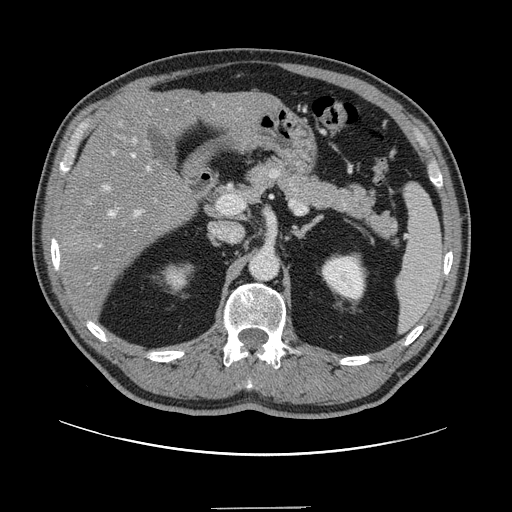 CT

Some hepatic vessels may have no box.
liver tumor: x1=70, y1=234, x2=96, y2=252 | hepatic vessel: x1=109, y1=210, x2=117, y2=216; x1=133, y1=139, x2=136, y2=142; x1=103, y1=185, x2=109, y2=190; x1=135, y1=211, x2=141, y2=216; x1=113, y1=152, x2=114, y2=153; x1=132, y1=154, x2=135, y2=157; x1=148, y1=167, x2=150, y2=170; x1=99, y1=245, x2=101, y2=247